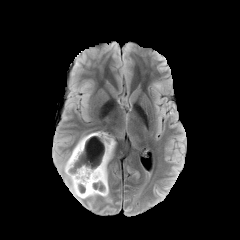
FLAIR magnetic resonance.
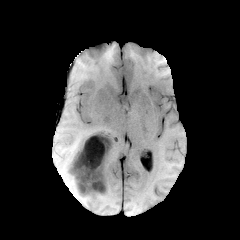
T1-weighted MRI.
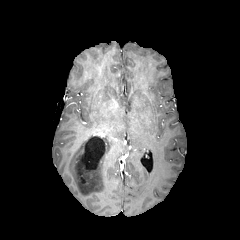
Same slice, post-contrast T1-weighted magnetic resonance.
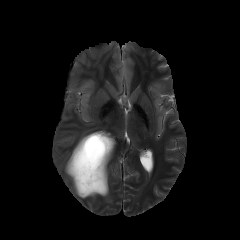
T2-weighted MRI of the same slice.
Brain, 240x240
The enhancing tumor is bounded by x1=82 y1=131 x2=113 y2=175. The non-enhancing tumor core lies within x1=68 y1=135 x2=110 y2=196. 2 edema regions are bounded by x1=63 y1=148 x2=88 y2=198, x1=90 y1=168 x2=108 y2=196.